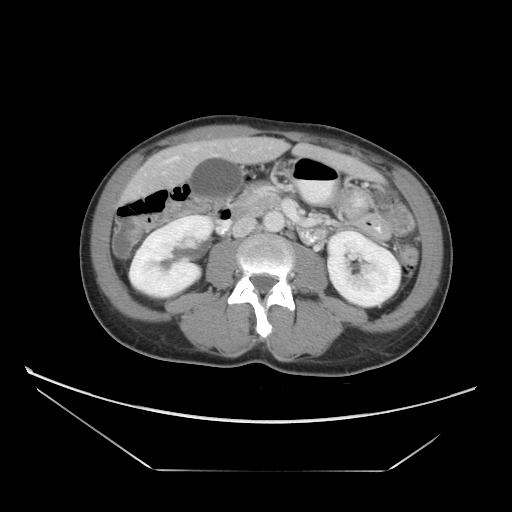
CT. Image size 512x512. Abdomen. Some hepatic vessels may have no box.
<segmentation>
  <hepatic_vessel>(172, 155, 180, 160)</hepatic_vessel>
</segmentation>